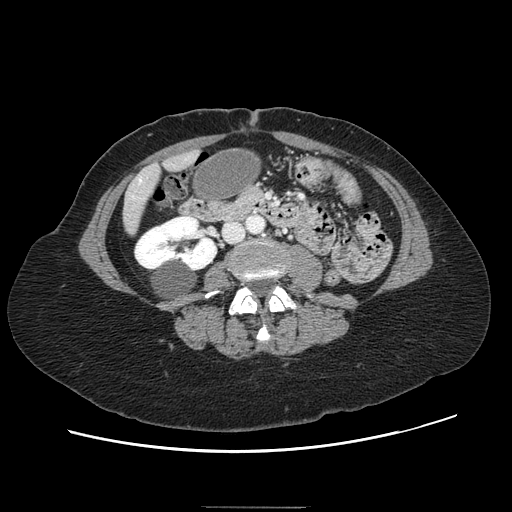
CT. 512x512.
pancreas: [237,187,262,208]